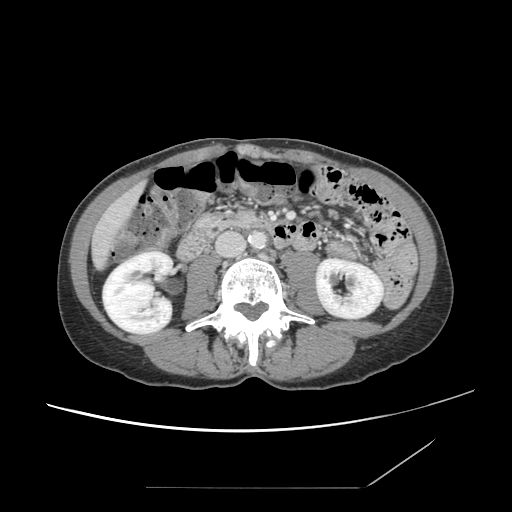 CT scan slice
Annotated regions:
- pancreas: box=[195, 209, 270, 240]